Slice index 30 | Image width 402 mm | CT scan slice
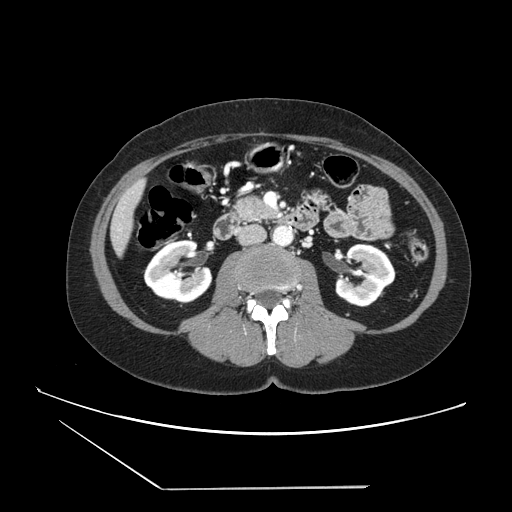
The pancreas lies within [235,197,276,219].